FLAIR magnetic resonance.
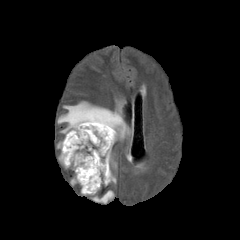
T1-weighted magnetic resonance.
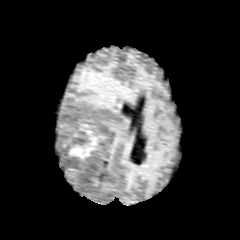
Post-contrast T1-weighted MR.
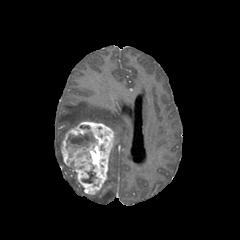
T2-weighted MRI.
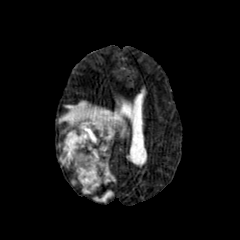
Image size 240x240.
enhancing tumor: {"x1": 60, "y1": 120, "x2": 115, "y2": 195} | non-enhancing tumor core: {"x1": 69, "y1": 135, "x2": 93, "y2": 144} | edema: {"x1": 58, "y1": 101, "x2": 128, "y2": 138}, {"x1": 91, "y1": 190, "x2": 113, "y2": 203}, {"x1": 104, "y1": 157, "x2": 116, "y2": 185}